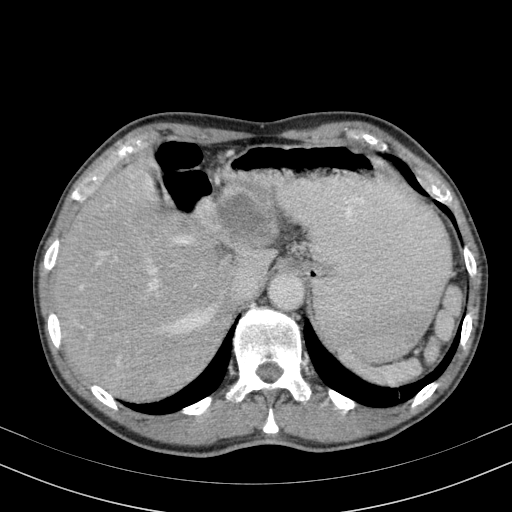
CT scan slice

The liver lies within x1=55, y1=161, x2=278, y2=403. The focal liver lesion is bounded by x1=217, y1=193, x2=268, y2=243.